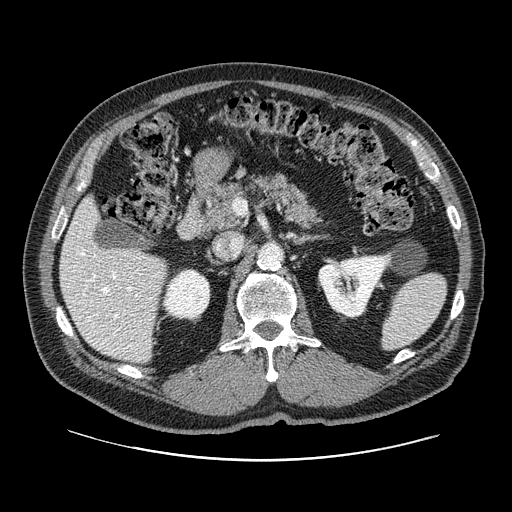
Abdomen | CT scan slice | 512x512 px
• pancreas: 195 174 328 234